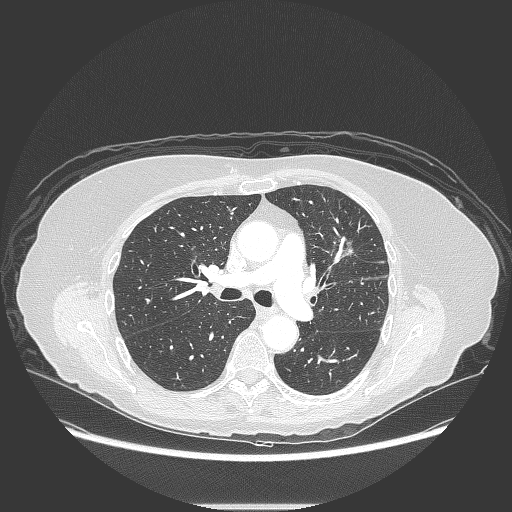 Image size 512x512. CT slice. Thorax.
Lung tumor: bbox(331, 235, 354, 258).